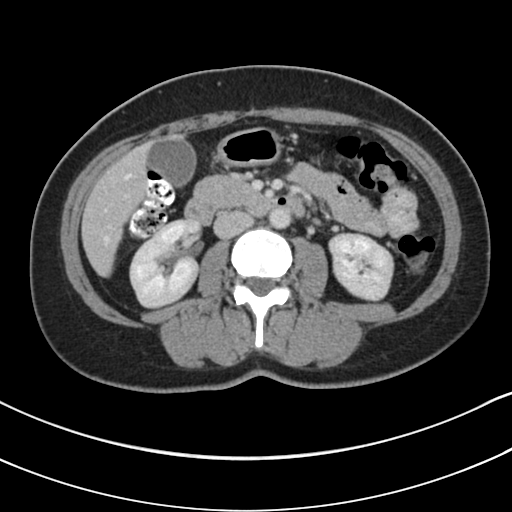 512x512. Abdomen. CT image.

Pancreas = (194, 174, 261, 209).